FLAIR magnetic resonance.
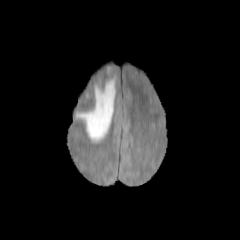
T1-weighted MR.
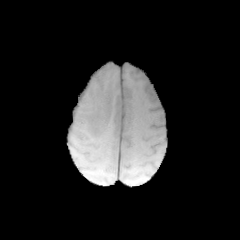
Post-contrast T1-weighted MRI.
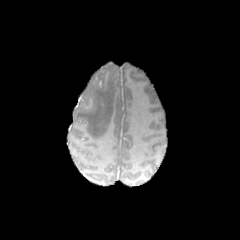
T2-weighted MR image.
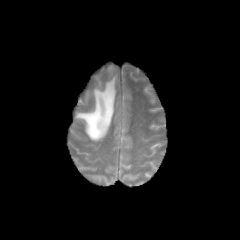
Brain. 240x240 px.
{"edema": ["<box>76,75,116,142</box>"]}